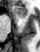 Magnetic resonance | 40x52
Anterior hippocampus — 13 6 27 17.